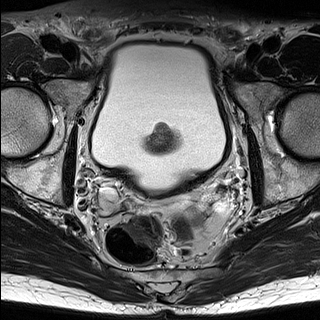
T2-weighted MR image.
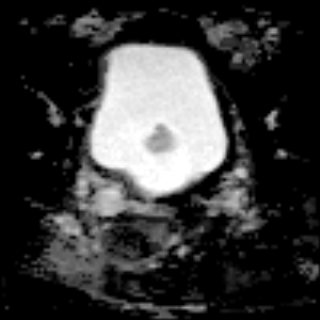
Same slice, ADC MR image.
Image size 320x320. Prostate.
Prostate transition zone = box(154, 133, 168, 147).